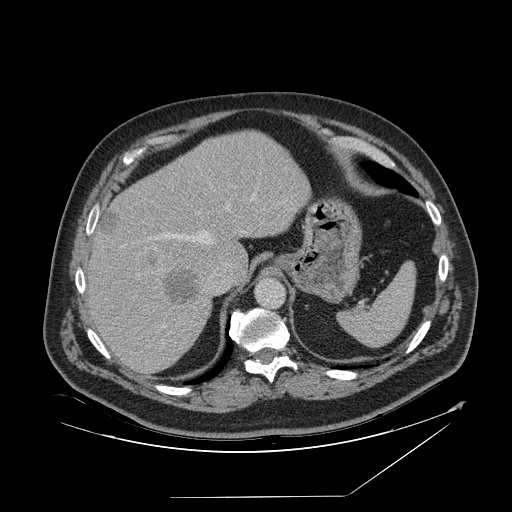

Image size 512x512; Computed tomography
Spleen: box=[337, 265, 414, 346].